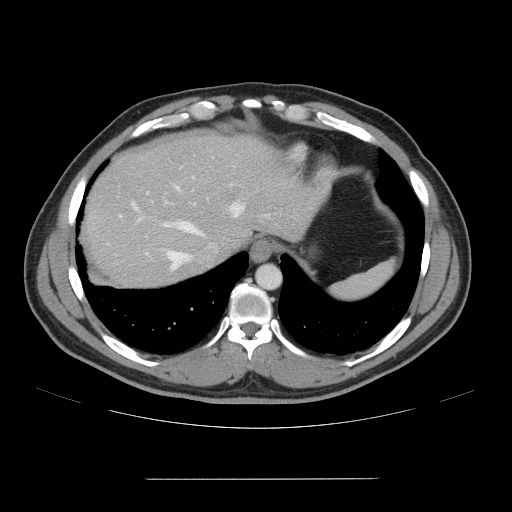

CT image; Liver
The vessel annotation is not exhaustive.
<segmentation>
  <hepatic_vessel>rect(164, 200, 168, 202); rect(133, 204, 137, 209); rect(229, 184, 231, 185); rect(119, 214, 121, 216); rect(168, 252, 190, 269); rect(139, 217, 142, 220); rect(174, 185, 179, 189); rect(147, 192, 149, 193); rect(231, 202, 243, 216); rect(161, 222, 170, 226); rect(172, 221, 200, 233)</hepatic_vessel>
</segmentation>